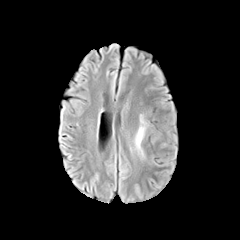
FLAIR MRI.
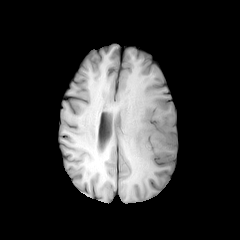
T1-weighted MR of the same slice.
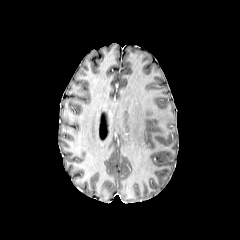
Post-contrast T1-weighted MR image of the same slice.
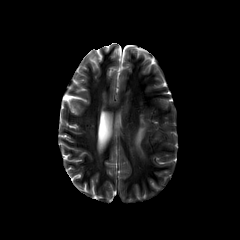
T2-weighted MRI.
Head | Image size 240x240
edema: <box>129,114,149,160</box>